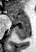
Medial temporal lobe | Magnetic resonance
posterior hippocampus: 15, 25, 30, 39 | anterior hippocampus: 8, 12, 30, 24